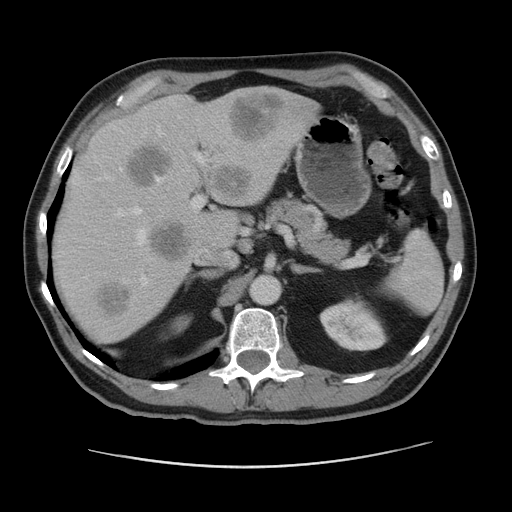
CT slice
{"liver_lesion": ["x1=127, y1=146, x2=171, y2=187", "x1=228, y1=92, x2=282, y2=140", "x1=216, y1=166, x2=252, y2=199", "x1=150, y1=222, x2=188, y2=261", "x1=97, y1=285, x2=128, y2=317"], "liver": ["x1=55, y1=87, x2=316, y2=338"], "kidney": ["x1=320, y1=297, x2=386, y2=350"]}